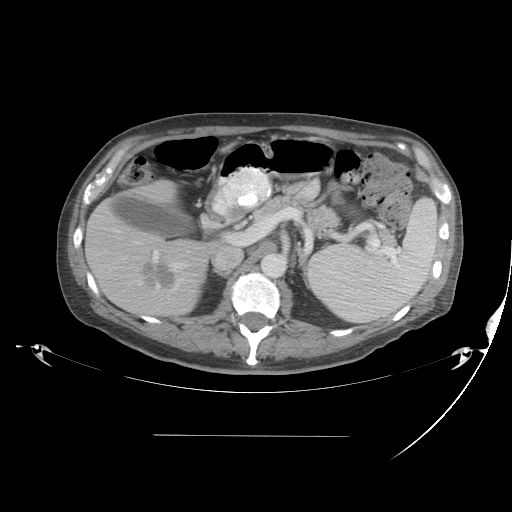
Computed tomography. Liver. 512x512.
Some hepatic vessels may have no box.
{
  "hepatic_vessel": [
    "136:242:139:243",
    "112:229:120:232",
    "156:286:159:291",
    "111:236:114:236",
    "170:262:184:271",
    "176:279:182:287",
    "153:250:158:260"
  ],
  "liver_tumor": [
    "144:261:175:286"
  ]
}